FLAIR MR image.
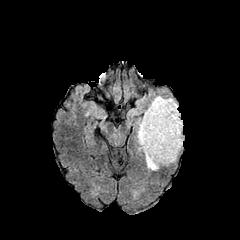
T1-weighted MR.
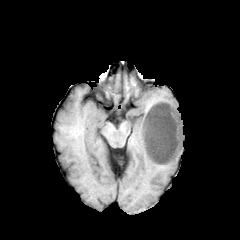
Post-contrast T1-weighted MRI.
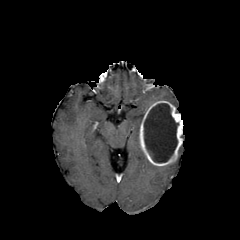
T2-weighted MR image.
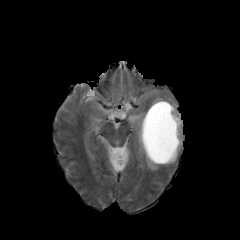
Annotated regions:
• edema: x1=149 y1=93 x2=178 y2=107, x1=136 y1=116 x2=159 y2=171
• enhancing tumor: x1=139 y1=100 x2=183 y2=166
• non-enhancing tumor core: x1=144 y1=103 x2=177 y2=162